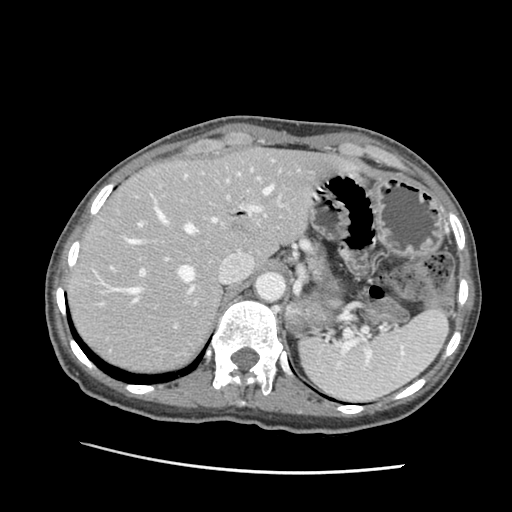 CT slice, 512x512

Pancreas: l=309, t=245, r=330, b=285.